CT image. 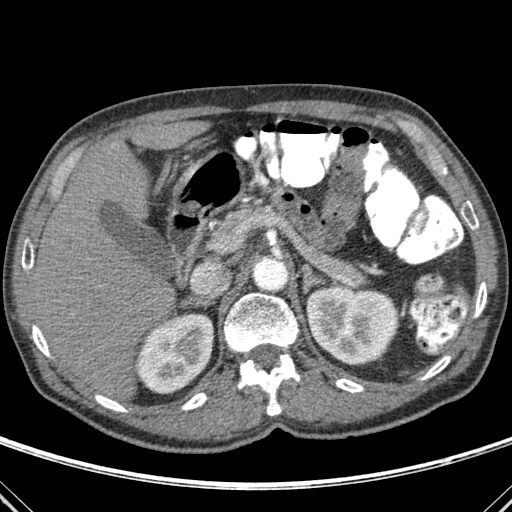

Segmented structures:
• kidney: <bbox>138, 315, 212, 392</bbox>, <bbox>307, 288, 396, 363</bbox>
• liver: <bbox>132, 121, 210, 149</bbox>, <bbox>33, 141, 176, 401</bbox>
• bone: <bbox>461, 201, 478, 229</bbox>, <bbox>95, 395, 126, 411</bbox>, <bbox>224, 293, 299, 415</bbox>, <bbox>475, 282, 486, 317</bbox>, <bbox>182, 393, 206, 409</bbox>, <bbox>22, 239, 33, 269</bbox>, <bbox>336, 379, 363, 392</bbox>, <bbox>32, 325, 49, 356</bbox>, <bbox>421, 356, 450, 379</bbox>